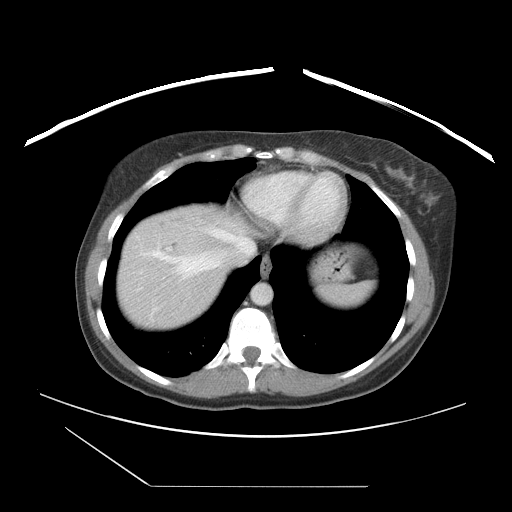
CT slice
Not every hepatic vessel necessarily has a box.
4 hepatic vessel regions are bounded by 138 288 140 290, 151 223 254 277, 167 247 170 250, 142 253 146 254.